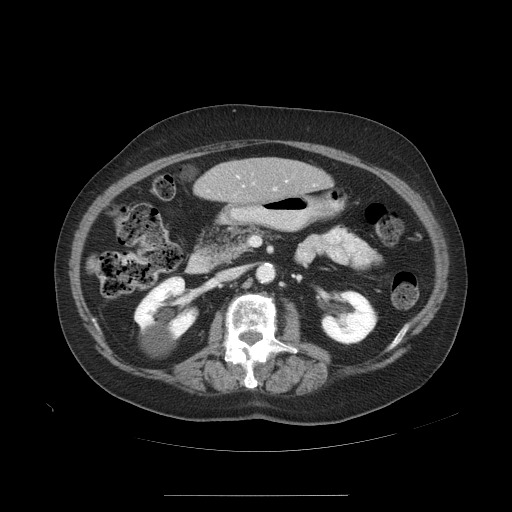 Abdomen. CT scan slice. Image size 512x512. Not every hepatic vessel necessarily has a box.
<segmentation>
  <hepatic_vessel><box>236,176,238,177</box>, <box>273,188,275,189</box></hepatic_vessel>
</segmentation>